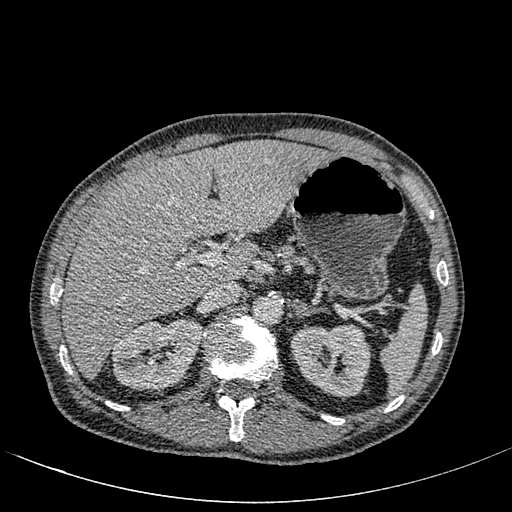
Abdomen. CT slice.

Liver at rect(62, 140, 330, 379).
Liver lesion at rect(156, 170, 165, 178).
Kidney at rect(291, 325, 369, 396); rect(112, 320, 203, 389).